Brain; 240x240 px
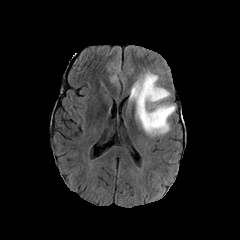
FLAIR MR image.
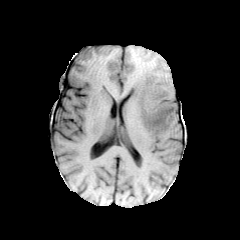
T1-weighted magnetic resonance of the same slice.
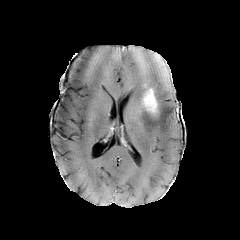
Post-contrast T1-weighted MR of the same slice.
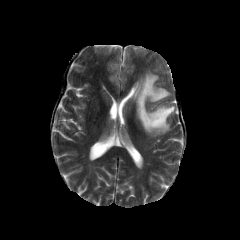
Same slice, T2-weighted magnetic resonance.
{"edema": [{"x1": 129, "y1": 70, "x2": 175, "y2": 136}], "enhancing_tumor": [{"x1": 144, "y1": 87, "x2": 158, "y2": 118}]}